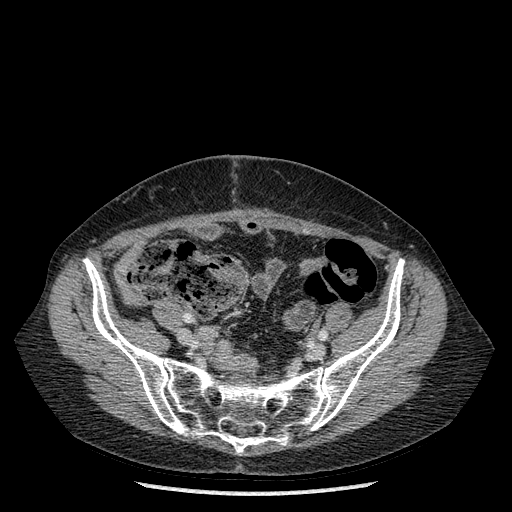

Image size 512x512, CT slice
bone: 83,258,404,455